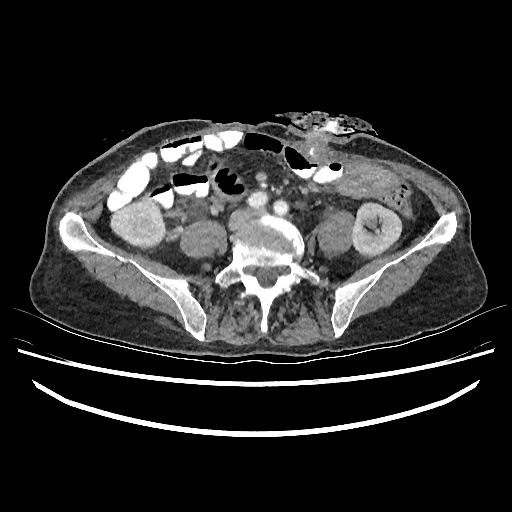

CT slice; Image size 512x512

• kidney: <box>111,196,164,245</box>, <box>352,203,401,254</box>